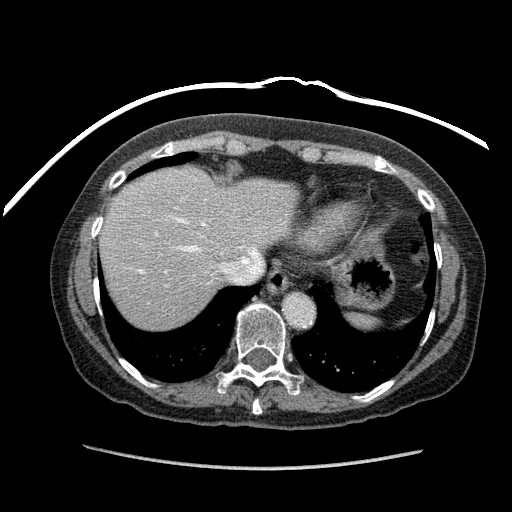 CT slice.

The liver is bounded by [101, 166, 295, 329].